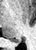

MR

The posterior hippocampus is at {"x1": 11, "y1": 40, "x2": 19, "y2": 42}.